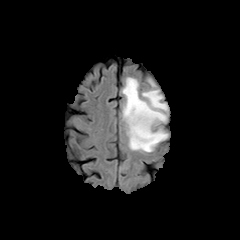
FLAIR MRI.
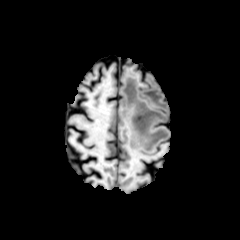
Same slice, T1-weighted MR image.
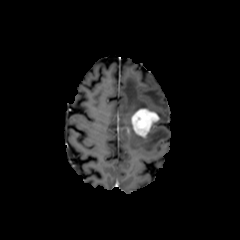
Post-contrast T1-weighted MR of the same slice.
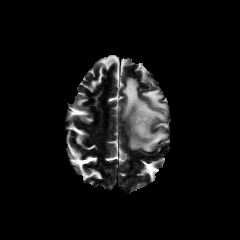
T2-weighted MR.
Brain.
{"edema": ["left=122, top=77, right=168, bottom=152"], "enhancing_tumor": ["left=131, top=108, right=159, bottom=138"]}